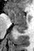
MR, 34x51, Medial temporal lobe

Segmented structures:
* anterior hippocampus: <bbox>7, 7, 27, 24</bbox>
* posterior hippocampus: <bbox>15, 25, 28, 33</bbox>